CT slice; Abdomen; Field of view 434x434 mm
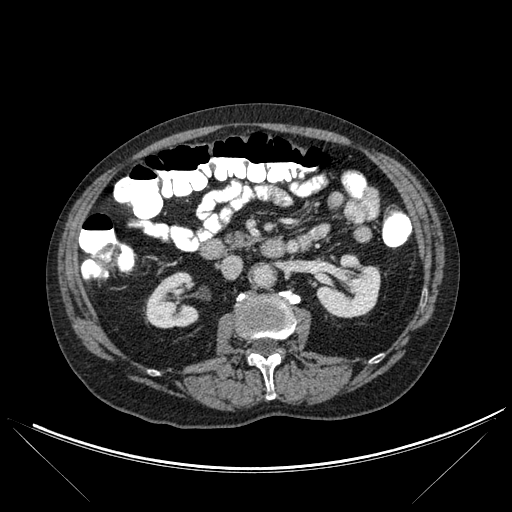
2 bone regions appear at box(247, 353, 281, 399); box(236, 291, 299, 338). 3 kidney regions are bounded by box(147, 273, 197, 327); box(341, 255, 360, 267); box(317, 266, 379, 317).